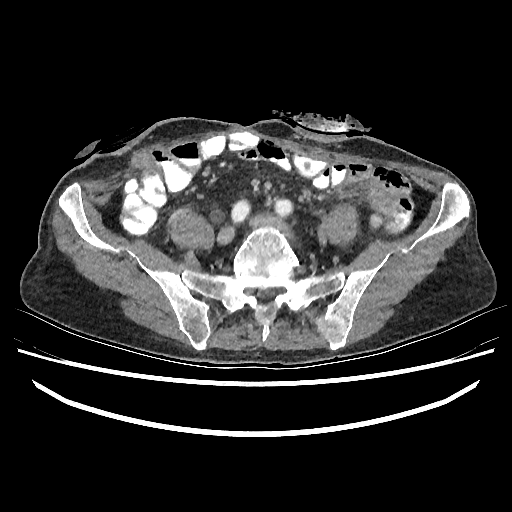

Computed tomography, 512x512
Segmented structures:
* kidney: x1=371, y1=216, x2=381, y2=226